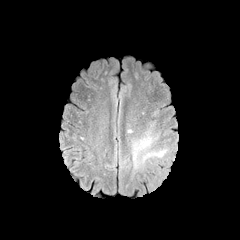
FLAIR MR image.
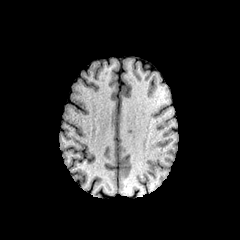
T1-weighted magnetic resonance of the same slice.
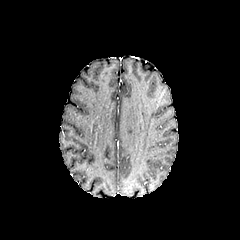
Post-contrast T1-weighted MRI of the same slice.
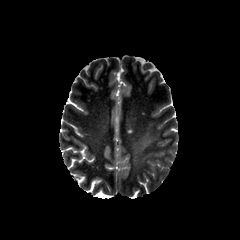
T2-weighted MRI.
240x240 px
2 edema regions are located at bbox=[153, 150, 165, 156]; bbox=[132, 130, 151, 168].